FLAIR magnetic resonance.
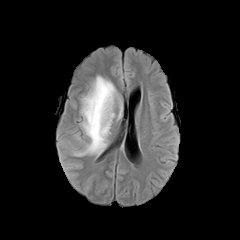
T1-weighted MRI.
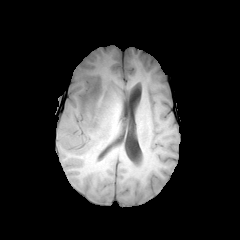
Post-contrast T1-weighted MR.
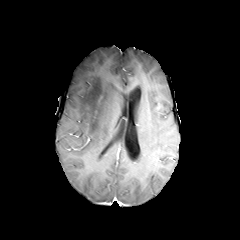
T2-weighted MRI.
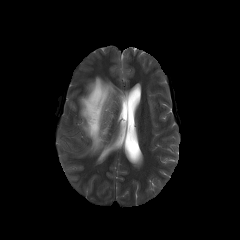
The edema is located at l=74, t=76, r=116, b=156.